FLAIR magnetic resonance.
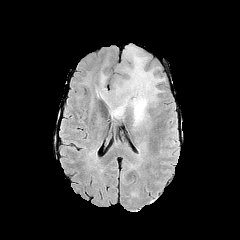
T1-weighted MRI.
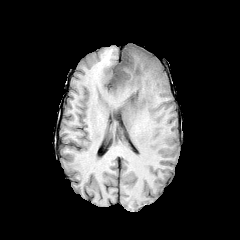
Post-contrast T1-weighted magnetic resonance.
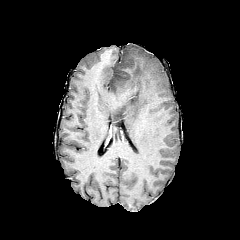
T2-weighted MR image.
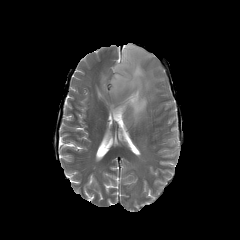
Image size 240x240
non-enhancing_tumor_core:
  - 122:89:138:101
edema:
  - 105:46:164:126